Field of view 240 mm wide, 1.00 mm slice spacing | Brain | Image size 240x240 | Slice 134/155
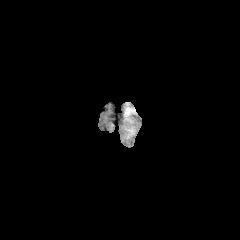
FLAIR MR image.
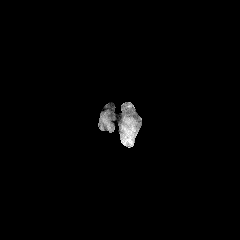
T1-weighted MR image.
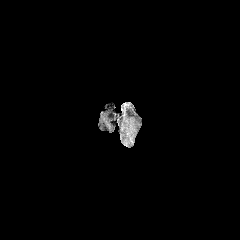
Same slice, post-contrast T1-weighted MRI.
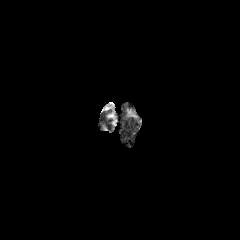
Same slice, T2-weighted magnetic resonance.
The edema is located at box=[126, 108, 135, 115].